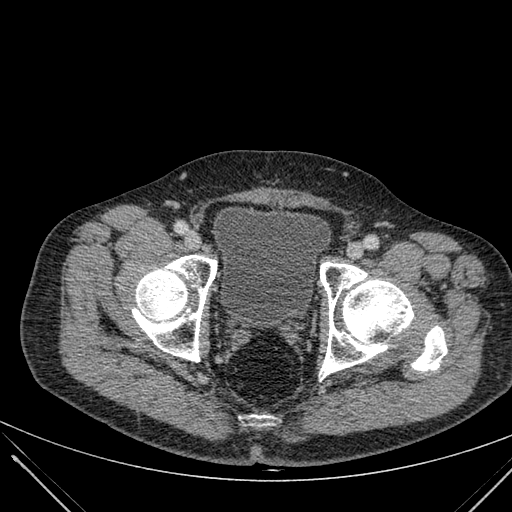 Lower abdomen. CT scan slice. Urinary bladder: bounding box region(213, 207, 330, 322).